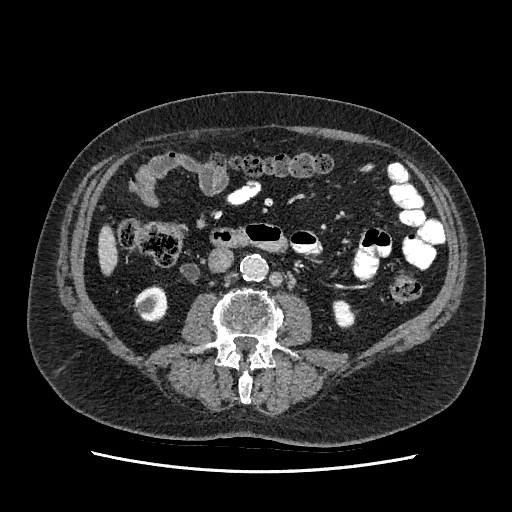 CT scan slice
Annotated regions:
* kidney: bbox=[136, 288, 166, 320]; bbox=[334, 302, 353, 325]
* liver: bbox=[99, 226, 116, 273]